CT slice. Slice index 55. Image width 368 mm. Liver.

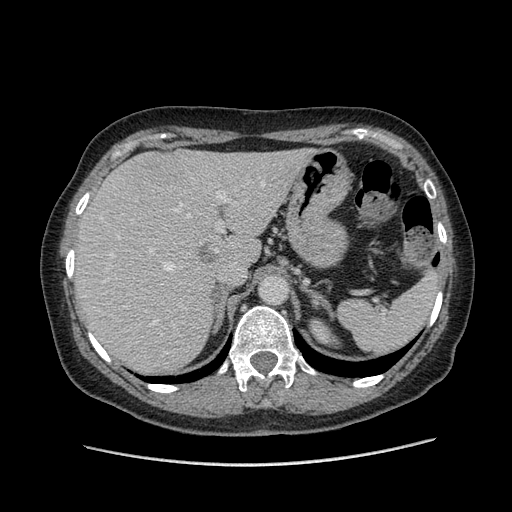
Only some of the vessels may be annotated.
Annotated regions:
- hepatic vessel: bbox=[126, 278, 128, 280]; bbox=[187, 215, 189, 217]; bbox=[131, 220, 132, 222]; bbox=[215, 222, 223, 232]; bbox=[164, 262, 175, 271]; bbox=[234, 189, 236, 192]; bbox=[216, 192, 226, 200]; bbox=[201, 241, 202, 243]; bbox=[149, 249, 153, 252]; bbox=[142, 280, 145, 281]